512x512 px, CT scan slice, Image width 700 mm

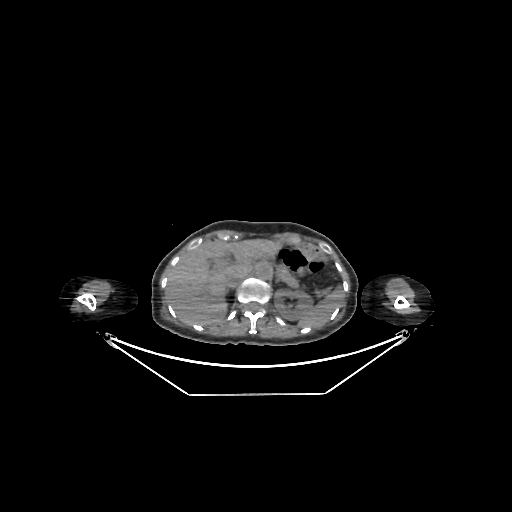

kidney: {"x1": 274, "y1": 288, "x2": 313, "y2": 320} | liver: {"x1": 165, "y1": 239, "x2": 280, "y2": 325}